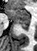

Hippocampus, 37x51, MRI
The anterior hippocampus lies within [5, 9, 30, 22]. The posterior hippocampus is bounded by [18, 23, 29, 30].